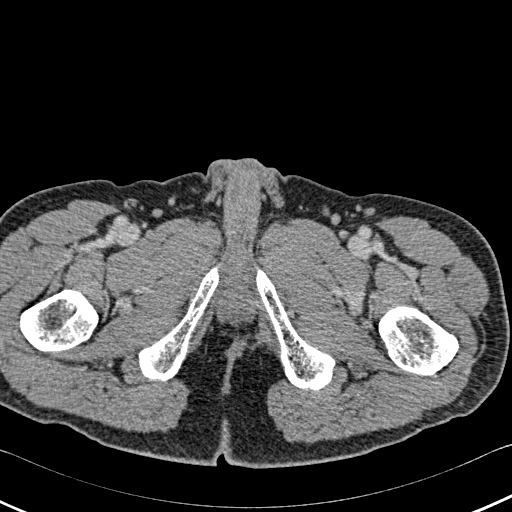

CT scan slice
Bone at left=256, top=269, right=334, bottom=389; left=379, top=307, right=458, bottom=375; left=139, top=267, right=218, bottom=380; left=20, top=290, right=97, bottom=350.